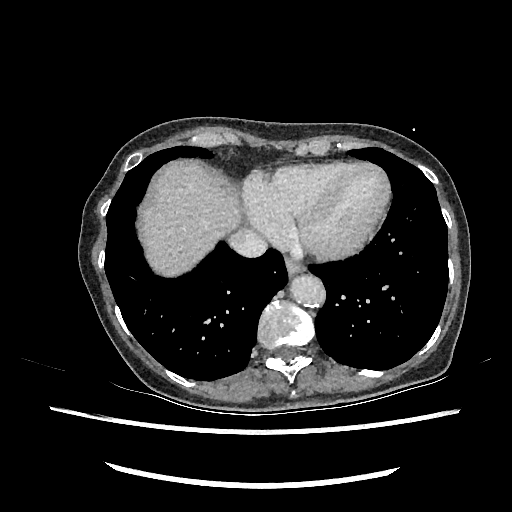 CT
{
  "liver": [
    "142, 164, 239, 274"
  ]
}